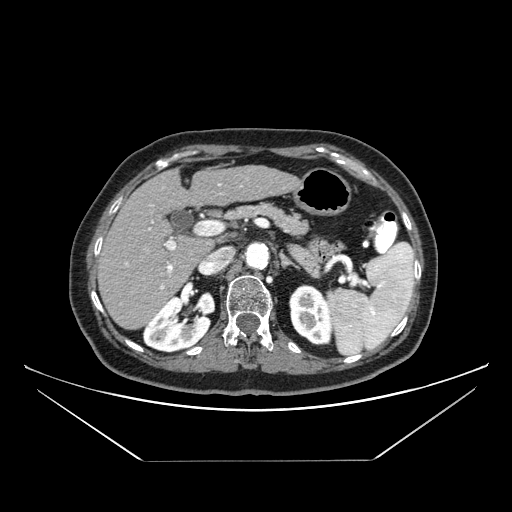 CT image.
The pancreas lies within bbox(201, 203, 309, 239).